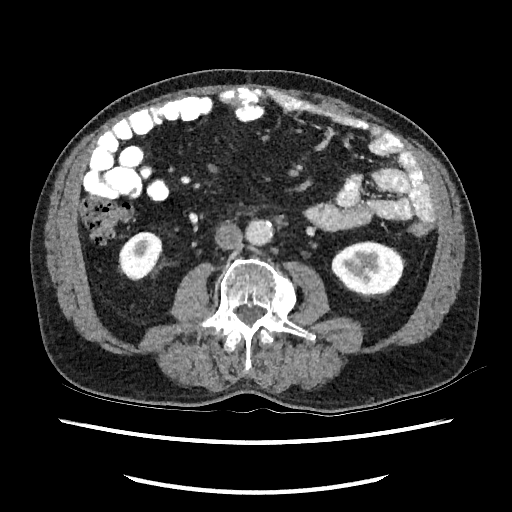

CT image, Abdomen
2 kidney regions appear at 119 232 161 280, 332 241 403 295.